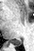
MR
The posterior hippocampus is at bbox(9, 40, 22, 46).